FLAIR MRI.
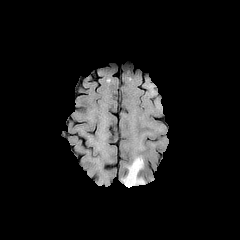
T1-weighted MR.
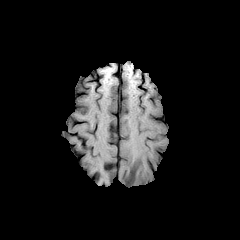
Post-contrast T1-weighted MR image.
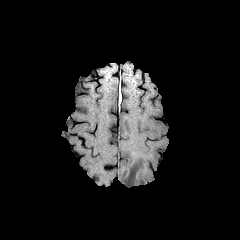
T2-weighted magnetic resonance.
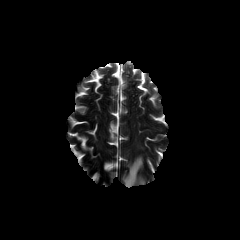
Edema = 123:158:144:187.